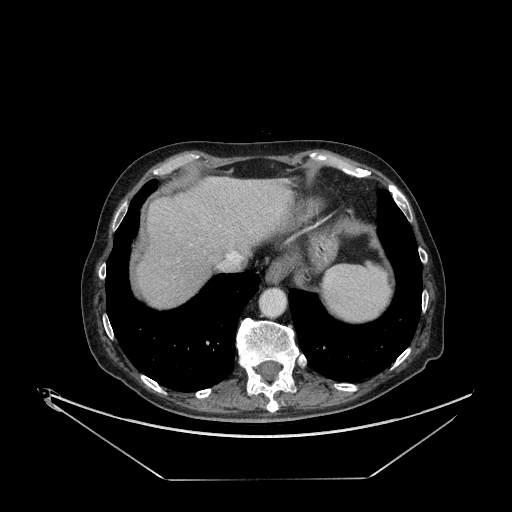
Abdomen. CT. The liver appears at rect(137, 178, 291, 307).